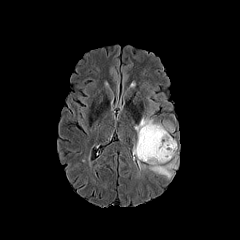
FLAIR MR image.
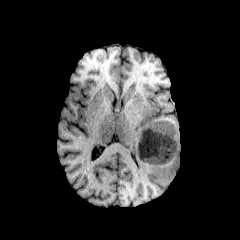
Same slice, T1-weighted MRI.
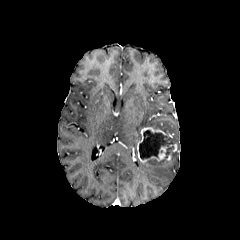
Post-contrast T1-weighted magnetic resonance.
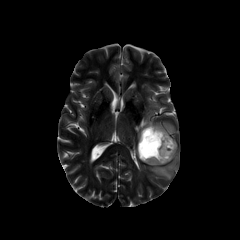
T2-weighted magnetic resonance.
240x240 px; Brain
Non-enhancing tumor core = (x1=139, y1=130, x2=175, y2=159).
Edema = (x1=134, y1=110, x2=172, y2=140), (x1=134, y1=146, x2=177, y2=178).
Enhancing tumor = (x1=137, y1=127, x2=170, y2=161).